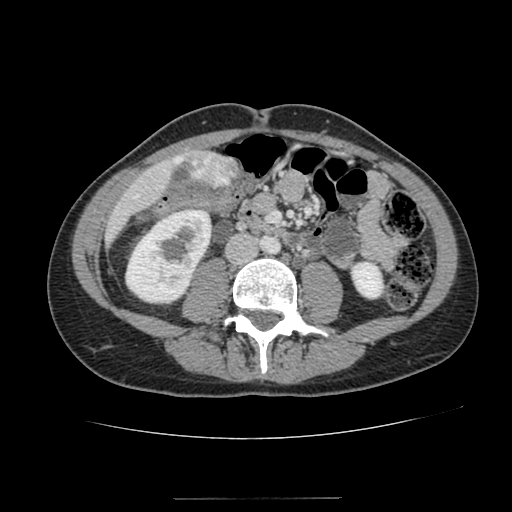
512x512 px; CT scan slice
The liver is located at x1=104, y1=149, x2=206, y2=247. The hepatic lesion lies within x1=189, y1=152, x2=236, y2=185. 2 kidney regions are bounded by x1=352, y1=262, x2=382, y2=297; x1=126, y1=210, x2=210, y2=301.